FLAIR MR.
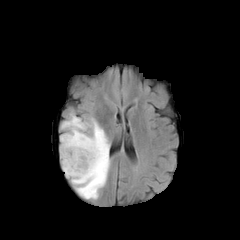
T1-weighted magnetic resonance.
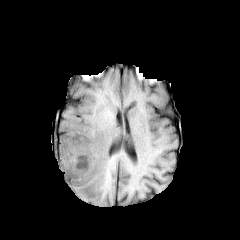
Post-contrast T1-weighted MR.
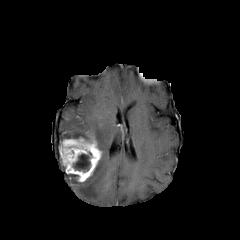
T2-weighted MR image.
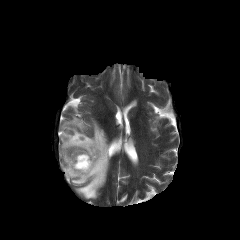
Head
enhancing_tumor:
  - 59 136 102 185
non-enhancing_tumor_core:
  - 74 154 89 169
edema:
  - 60 114 109 199